MR image, Hippocampus, 32x48
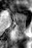

Annotated regions:
* anterior hippocampus: x1=12 y1=12 x2=25 y2=21
* posterior hippocampus: x1=15 y1=22 x2=25 y2=28